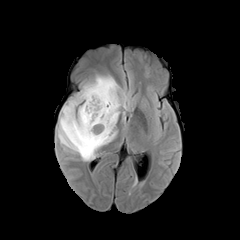
FLAIR magnetic resonance.
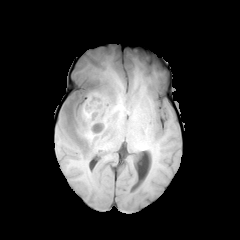
T1-weighted MR.
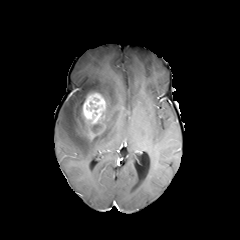
Post-contrast T1-weighted MR.
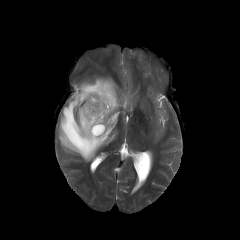
T2-weighted MR.
Brain
Segmented structures:
* enhancing tumor: <bbox>83, 93, 105, 123</bbox>
* non-enhancing tumor core: <bbox>89, 119, 104, 135</bbox>
* edema: <bbox>55, 75, 132, 161</bbox>